Slice 66 of 168 | 512x512 px | Abdomen | Field of view 386 mm wide, 1.50 mm slice spacing | CT image
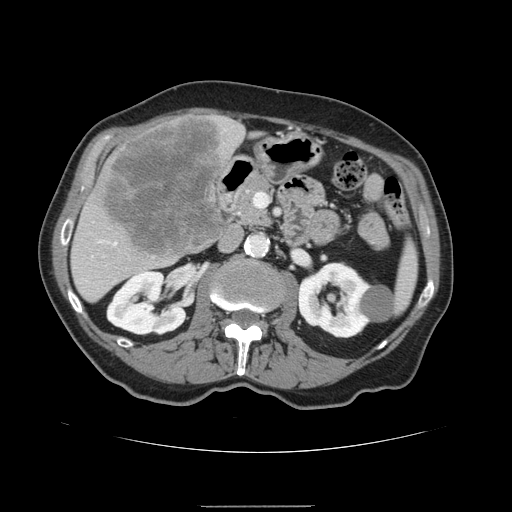
<segmentation>
  <spleen>393:240:417:313</spleen>
</segmentation>